Field of view 240 mm wide, 1.00 mm slice spacing; Slice index 126
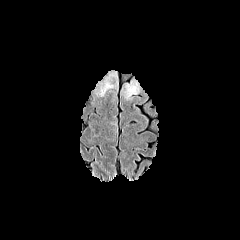
FLAIR MRI.
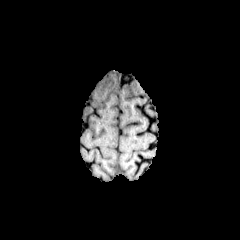
Same slice, T1-weighted magnetic resonance.
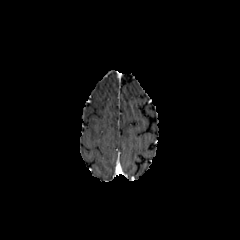
Post-contrast T1-weighted MR.
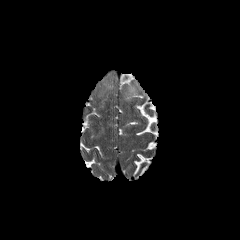
Same slice, T2-weighted MR.
Edema — [99,80,112,94].